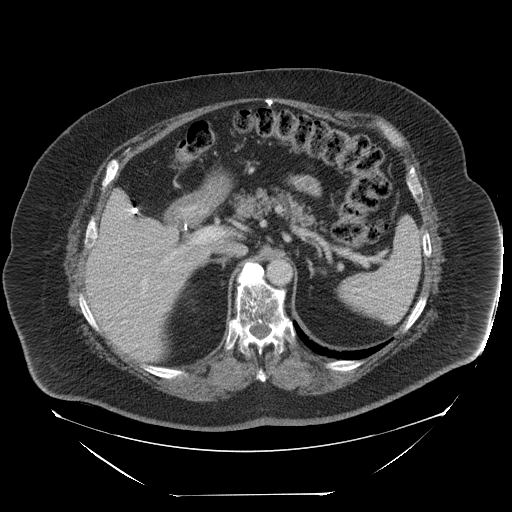
CT
Spleen — region(338, 217, 421, 322).